Head. Image size 240x240. Slice index 73.
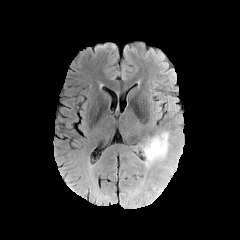
FLAIR MR image.
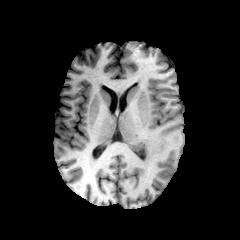
T1-weighted MR image of the same slice.
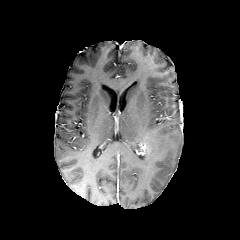
Post-contrast T1-weighted MR image.
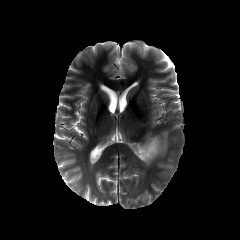
T2-weighted MR of the same slice.
{"edema": ["l=143, t=132, r=169, b=167"]}